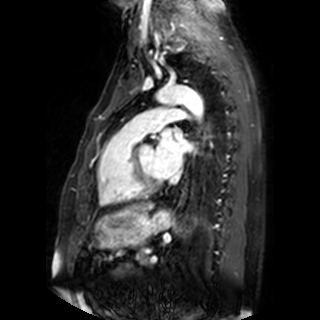

Magnetic resonance. Left atrium = bbox=[155, 128, 191, 176].